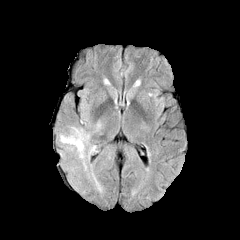
FLAIR MR image.
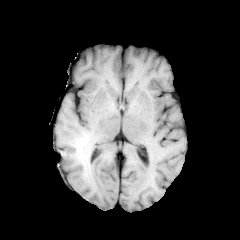
T1-weighted MR image of the same slice.
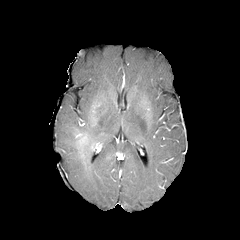
Post-contrast T1-weighted magnetic resonance.
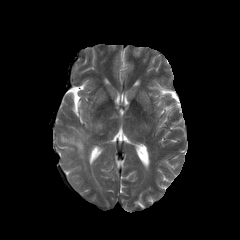
T2-weighted MR image of the same slice.
Findings:
* non-enhancing tumor core: 75, 131, 87, 143
* edema: 58, 126, 95, 167